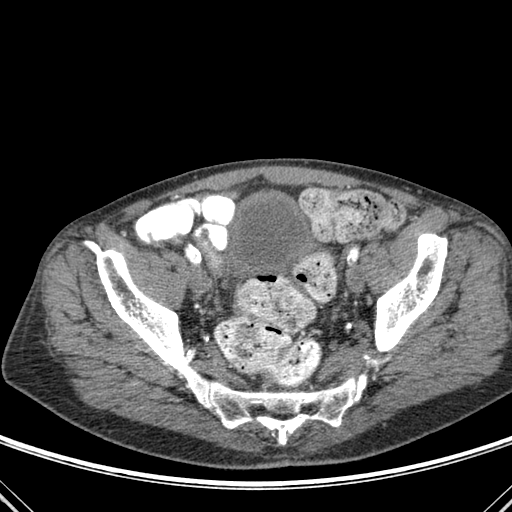
CT; Image size 512x512

{"bone": ["363, 355, 376, 364", "84, 241, 366, 444", "375, 233, 447, 351"]}